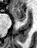 Magnetic resonance
Anterior hippocampus at rect(12, 7, 25, 21).